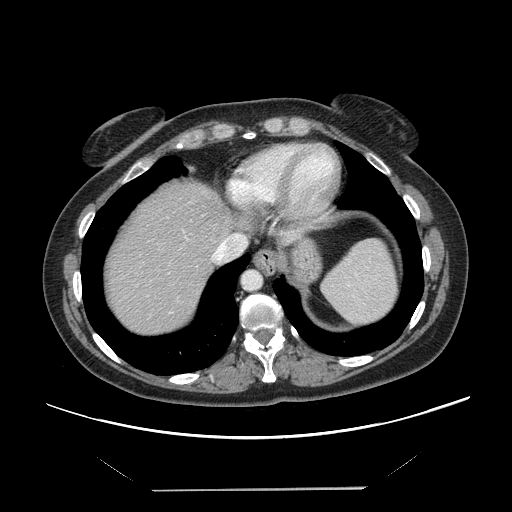

Image size 512x512 | CT
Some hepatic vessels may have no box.
The hepatic vessel is at 212 233 244 262.